Slice 52 of 144, 512x512, CT scan slice
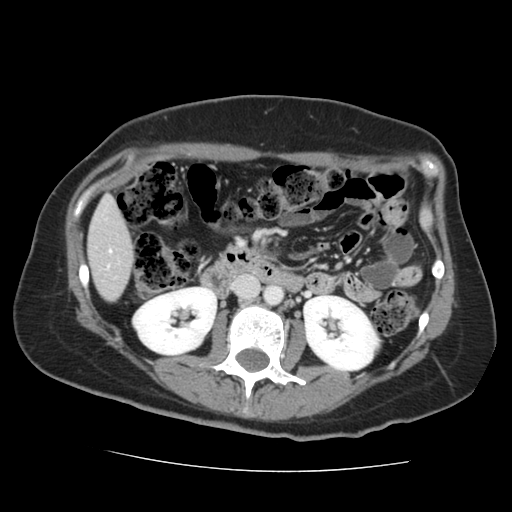 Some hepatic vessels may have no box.
Segmented structures:
- hepatic vessel: 109, 250, 110, 252